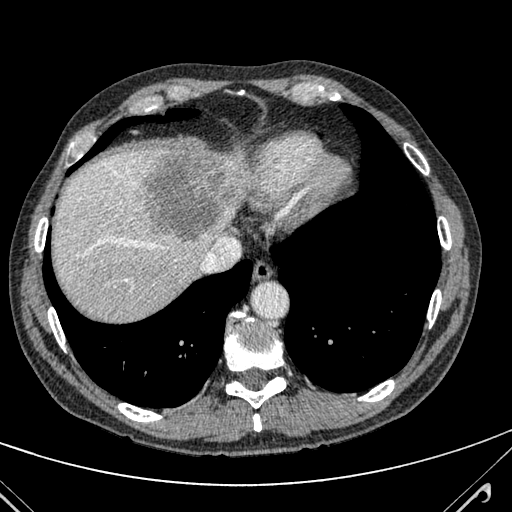 Liver, CT scan slice
{
  "liver": [
    {"x1": 52, "y1": 149, "x2": 245, "y2": 319}
  ],
  "hepatic_lesion": [
    {"x1": 141, "y1": 149, "x2": 238, "y2": 239}
  ]
}